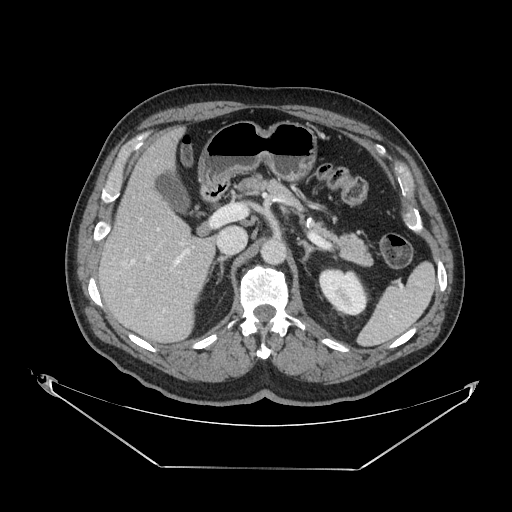 Image size 512x512; CT slice; Abdomen

The pancreas is bounded by (234, 173, 373, 267).